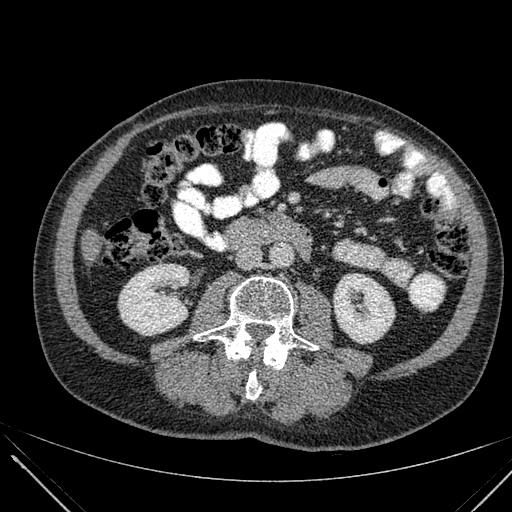 512x512 px | CT scan slice
{"liver": ["<box>82,229,102,260</box>"], "kidney": ["<box>334,274,394,342</box>", "<box>119,264,188,334</box>"]}